Slice 152/181; 512x512 px; Image width 500 mm; CT

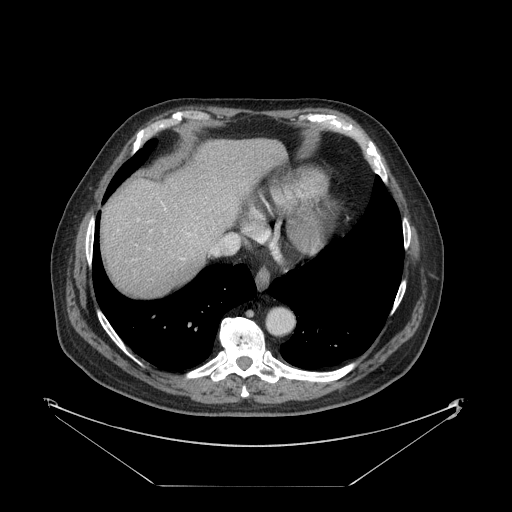 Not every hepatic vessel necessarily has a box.
<segmentation>
  <hepatic_vessel>{"x1": 137, "y1": 219, "x2": 138, "y2": 220}, {"x1": 187, "y1": 233, "x2": 189, "y2": 234}</hepatic_vessel>
</segmentation>